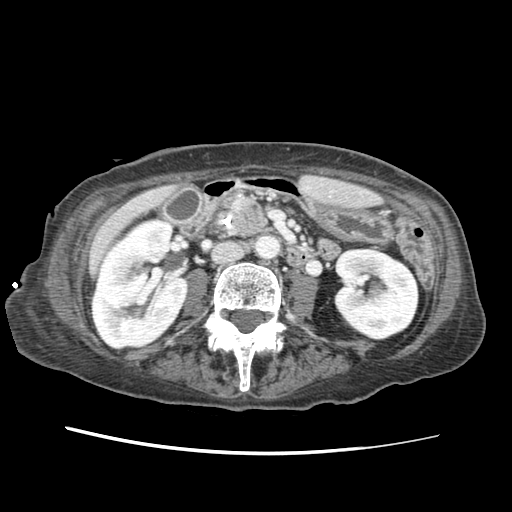
CT image
* pancreatic tumor: <box>235,201,261,232</box>
* pancreas: <box>231,197,266,236</box>